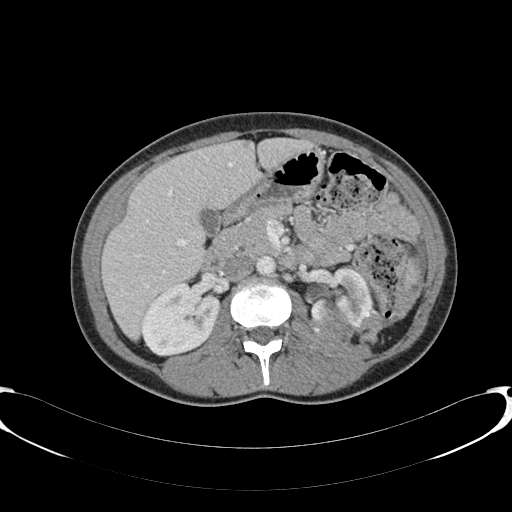 CT | Liver

<segmentation>
  <liver>103,140,258,338; 258,138,312,168</liver>
  <kidney>142,282,218,354; 312,269,371,348</kidney>
</segmentation>